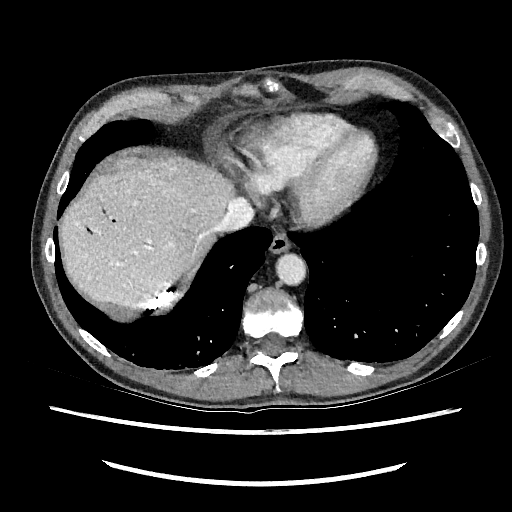
Liver | CT slice | 512x512 px
Liver = [x1=61, y1=156, x2=233, y2=307].